Slice 475/722, CT slice, 512x512 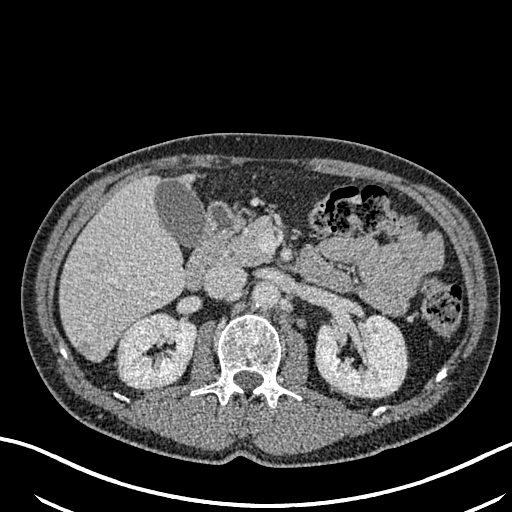
Segmented structures:
• liver: [180,174,193,185], [60,177,184,360]
• focal liver lesion: [76,341,92,356], [90,260,104,274]
• kidney: [316,315,406,397], [119,314,195,388]